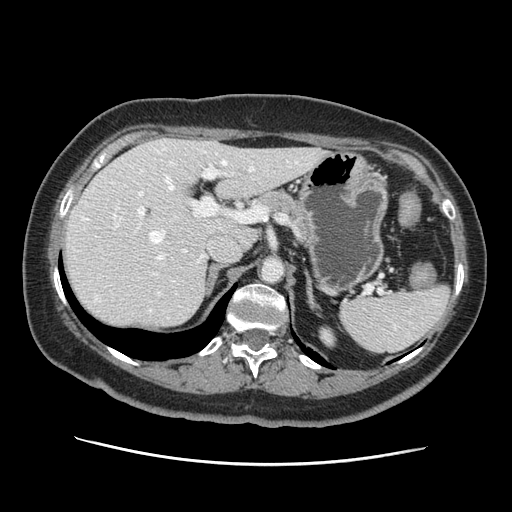 Abdomen | Computed tomography

Spleen = x1=340, y1=286, x2=449, y2=352.